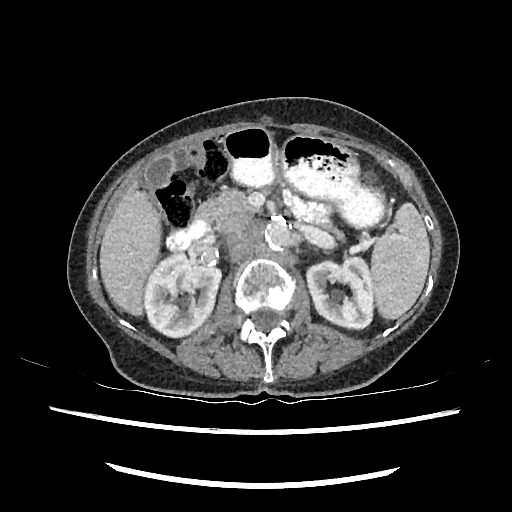

512x512 px, Computed tomography
liver: 100, 183, 159, 315 | kidney: 307, 258, 372, 327; 145, 259, 220, 336